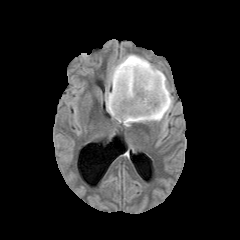
FLAIR MR.
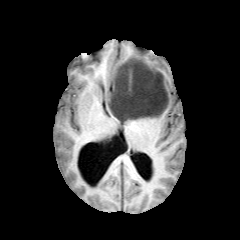
Same slice, T1-weighted MRI.
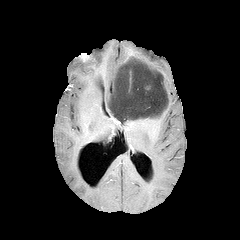
Same slice, post-contrast T1-weighted magnetic resonance.
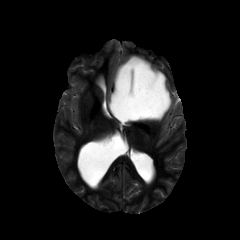
T2-weighted MRI of the same slice.
240x240.
The edema is at (102,52,173,128). The non-enhancing tumor core is located at (109,58,169,122).